Field of view 240x240 mm.
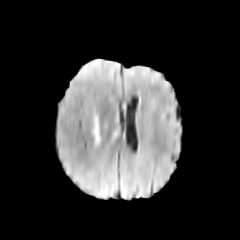
FLAIR MRI.
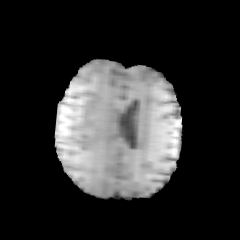
Same slice, T1-weighted MR image.
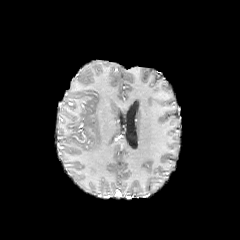
Post-contrast T1-weighted MR image.
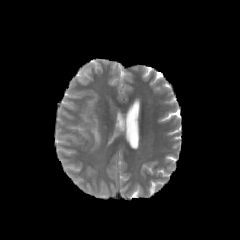
T2-weighted MR image.
{"edema": ["left=92, top=114, right=101, bottom=147"]}